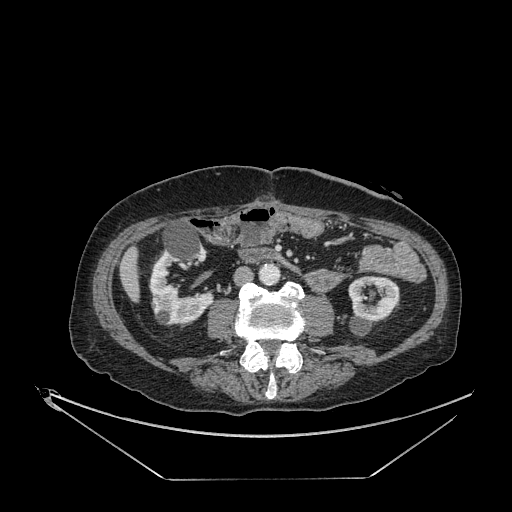
CT image
liver: l=120, t=247, r=138, b=302 | kidney: l=349, t=276, r=399, b=321; l=196, t=247, r=205, b=260; l=150, t=251, r=212, b=323